Image size 320x320; Field of view 200 mm wide, 3.60 mm slice spacing
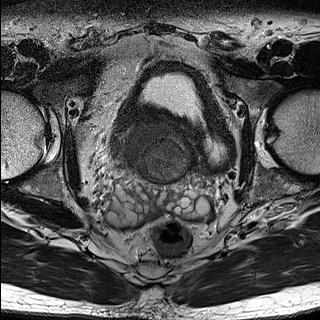
T2-weighted MR image.
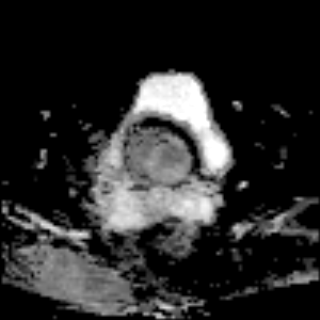
ADC magnetic resonance.
prostate_transition_zone:
  - box(131, 127, 191, 180)